Image size 240x240
FLAIR MR image.
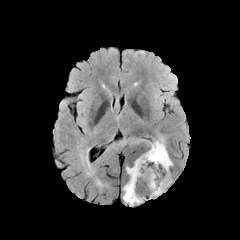
T1-weighted MR.
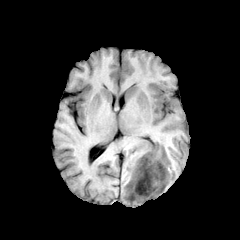
Post-contrast T1-weighted MRI.
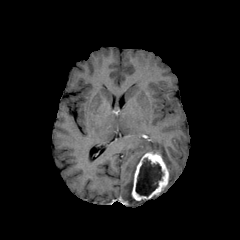
T2-weighted MR image.
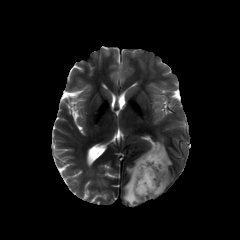
{"edema": ["l=123, t=156, r=143, b=204", "l=143, t=138, r=172, b=169"], "non-enhancing_tumor_core": ["l=136, t=159, r=161, b=196"], "enhancing_tumor": ["l=131, t=151, r=169, b=201"]}